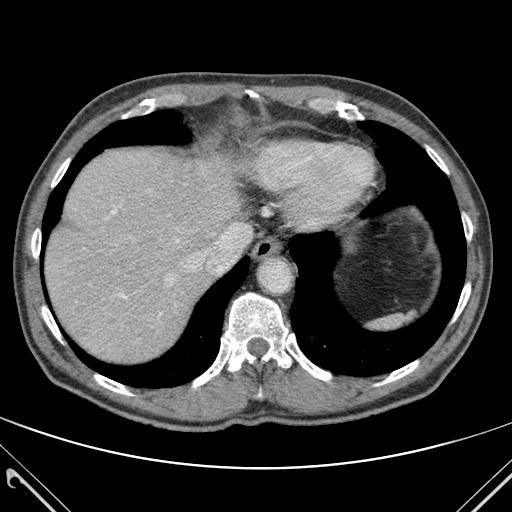

CT slice; Liver

Annotated regions:
• liver: {"x1": 45, "y1": 147, "x2": 241, "y2": 362}
• bone: {"x1": 462, "y1": 215, "x2": 472, "y2": 239}, {"x1": 453, "y1": 284, "x2": 470, "y2": 321}, {"x1": 42, "y1": 306, "x2": 62, "y2": 343}, {"x1": 51, "y1": 159, "x2": 69, "y2": 187}, {"x1": 427, "y1": 147, "x2": 448, "y2": 172}, {"x1": 193, "y1": 293, "x2": 330, "y2": 386}, {"x1": 31, "y1": 229, "x2": 40, "y2": 257}, {"x1": 382, "y1": 361, "x2": 418, "y2": 383}, {"x1": 246, "y1": 90, "x2": 258, "y2": 96}, {"x1": 95, "y1": 375, "x2": 132, "y2": 395}
• lung: {"x1": 42, "y1": 110, "x2": 190, "y2": 242}, {"x1": 71, "y1": 257, "x2": 249, "y2": 387}, {"x1": 290, "y1": 121, "x2": 466, "y2": 376}